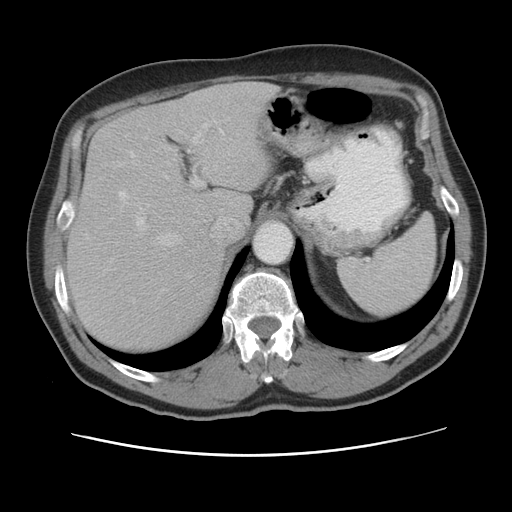 Computed tomography, Image size 512x512
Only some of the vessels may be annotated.
Most prominent 15 of 16 hepatic vessel regions = (x1=203, y1=123, x2=207, y2=127), (x1=192, y1=134, x2=201, y2=143), (x1=167, y1=145, x2=175, y2=149), (x1=129, y1=151, x2=134, y2=158), (x1=202, y1=168, x2=205, y2=172), (x1=124, y1=134, x2=129, y2=137), (x1=211, y1=178, x2=225, y2=184), (x1=162, y1=172, x2=167, y2=179), (x1=191, y1=176, x2=204, y2=186), (x1=136, y1=209, x2=144, y2=229), (x1=116, y1=163, x2=123, y2=166), (x1=188, y1=149, x2=190, y2=151), (x1=132, y1=161, x2=137, y2=164), (x1=206, y1=173, x2=207, y2=176), (x1=118, y1=190, x2=127, y2=201).